CT scan slice; Image size 512x512

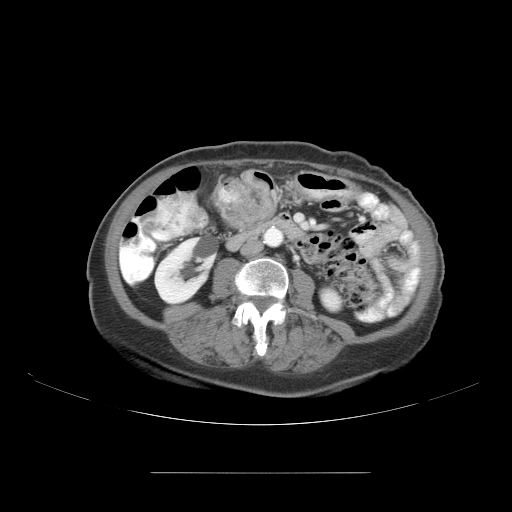 colon_tumor:
  - [x1=224, y1=169, x2=271, y2=228]
  - [x1=290, y1=176, x2=304, y2=194]